Image width 240 mm, Slice index 68
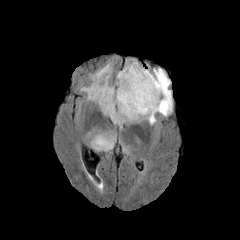
FLAIR MR.
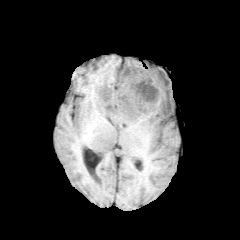
T1-weighted MR image.
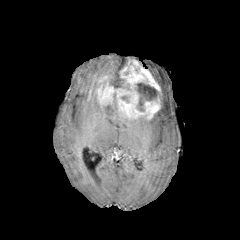
Post-contrast T1-weighted MR image of the same slice.
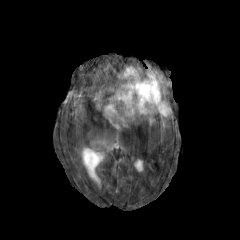
T2-weighted MR image.
enhancing tumor: box=[96, 59, 160, 120] | non-enhancing tumor core: box=[103, 104, 112, 114]; box=[134, 81, 158, 112]; box=[120, 95, 129, 102] | edema: box=[91, 132, 116, 151]; box=[108, 63, 172, 129]; box=[80, 61, 120, 109]